Liver | Computed tomography | Slice index 339 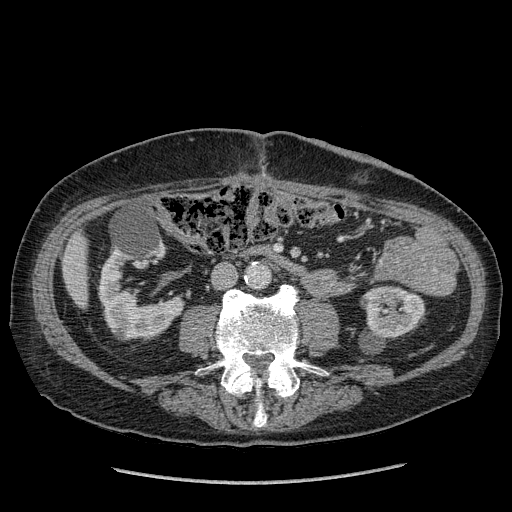

<segmentation>
  <liver>(x1=63, y1=230, x2=87, y2=308)</liver>
  <kidney>(x1=156, y1=246, x2=164, y2=256), (x1=99, y1=248, x2=183, y2=337), (x1=363, y1=286, x2=424, y2=337)</kidney>
</segmentation>